Image size 512x512. CT slice. Chest. Field of view 434 mm wide, 1.00 mm slice spacing.
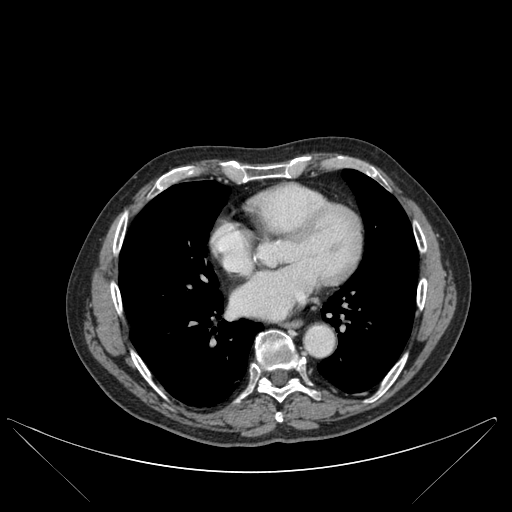

Lung: bounding box l=119, t=180, r=263, b=406; l=317, t=169, r=418, b=392.
Bone: bounding box l=275, t=412, r=282, b=421; l=131, t=352, r=160, b=393; l=113, t=212, r=127, b=253; l=414, t=222, r=426, b=251; l=154, t=166, r=192, b=191; l=110, t=283, r=121, b=312; l=417, t=279, r=426, b=308; l=213, t=158, r=309, b=182; l=237, t=330, r=316, b=401; l=369, t=355, r=406, b=401.